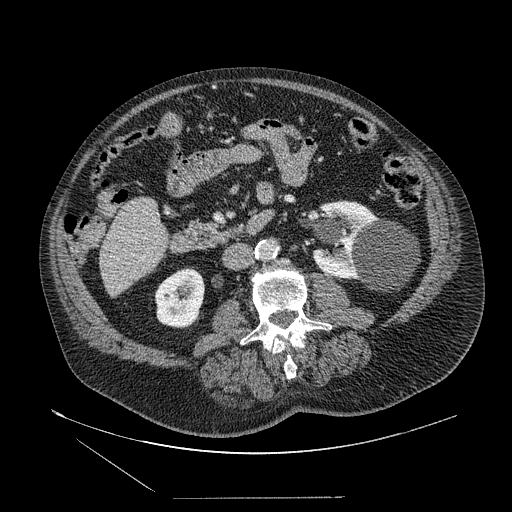

CT scan slice
Findings:
* pancreas: box(185, 217, 223, 244)